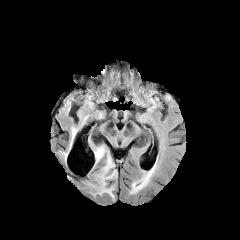
FLAIR magnetic resonance.
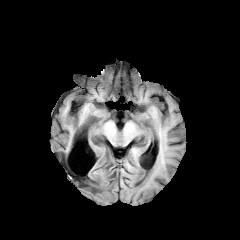
T1-weighted MR.
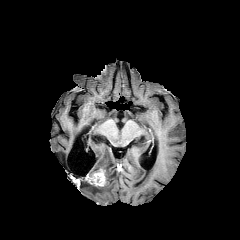
Post-contrast T1-weighted MR of the same slice.
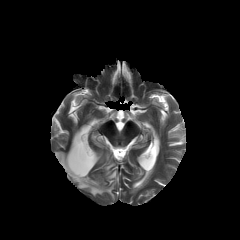
T2-weighted MR image.
240x240 | Brain
Non-enhancing tumor core — region(84, 174, 100, 183).
Edema — region(70, 128, 78, 149); region(81, 144, 117, 198); region(134, 170, 153, 183); region(58, 151, 68, 161).
Enhancing tumor — region(90, 172, 104, 185).